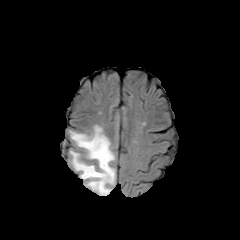
FLAIR MR.
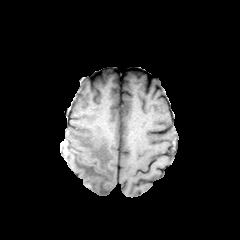
T1-weighted magnetic resonance.
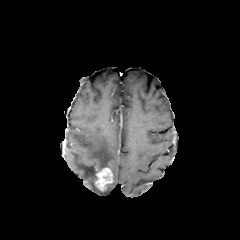
Post-contrast T1-weighted MR.
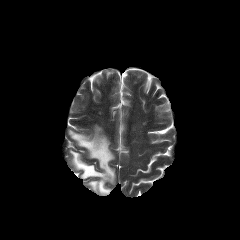
T2-weighted MRI of the same slice.
Brain
The enhancing tumor is located at (left=94, top=167, right=113, bottom=191). The edema is at (left=68, top=125, right=116, bottom=195).